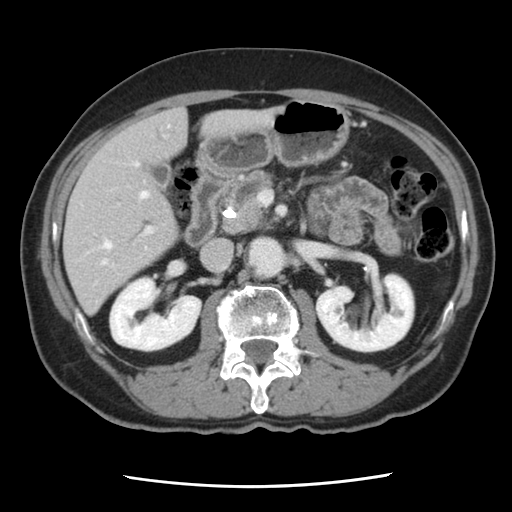

CT. Abdomen. Image size 512x512. Pancreatic tumor at [x1=221, y1=201, x2=264, y2=235].
Pancreas at [x1=224, y1=170, x2=273, y2=217].